CT scan slice. Abdomen.

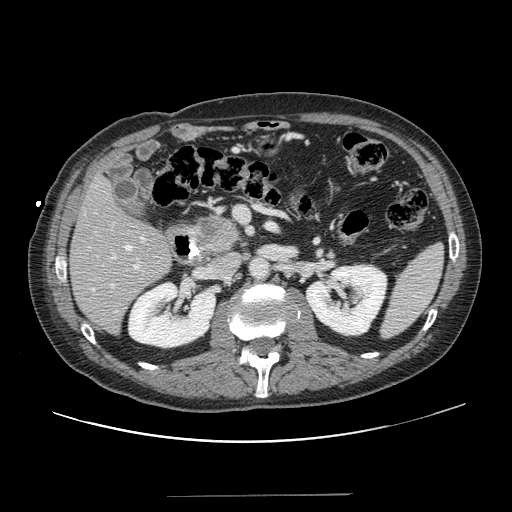
Pancreas at (left=188, top=213, right=243, bottom=257).
Pancreatic tumor at (left=194, top=215, right=234, bottom=242).